CT image
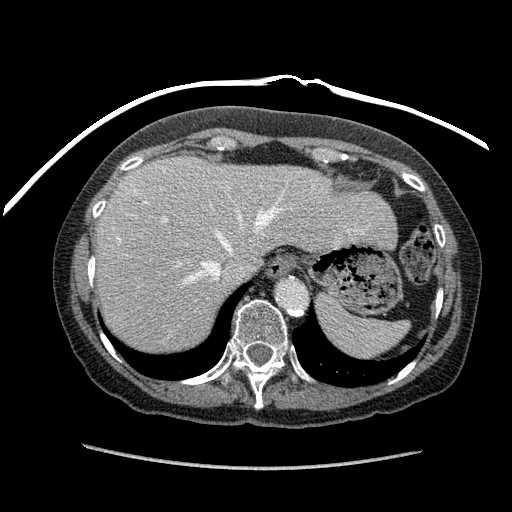
liver: bbox=[94, 157, 395, 352]